Slice 132 of 181; CT image; 512x512
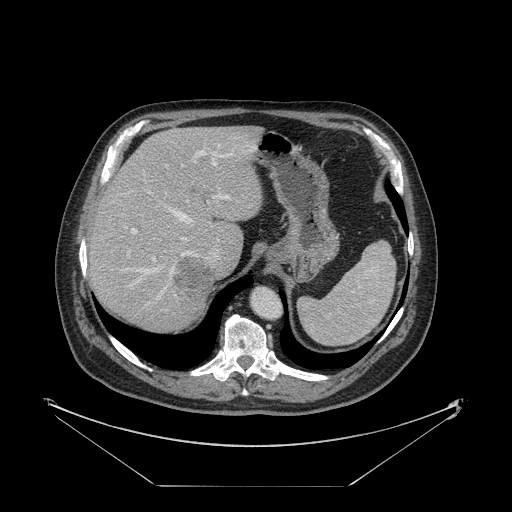

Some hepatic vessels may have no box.
liver_tumor:
  - 174:258:212:303
hepatic_vessel:
  - 193:158:195:162
  - 131:229:136:233
  - 128:250:129:253
  - 182:237:184:239
  - 153:257:154:260
  - 196:151:204:156
  - 216:194:226:197
  - 211:158:214:164
  - 166:165:167:167